CT slice | 512x512 | Liver | Image width 439 mm

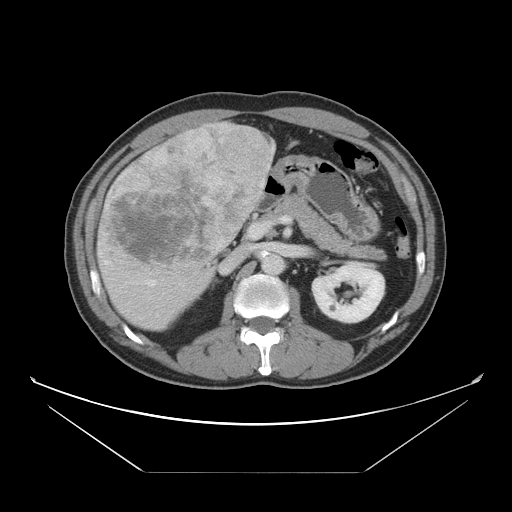
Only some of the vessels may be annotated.
5 hepatic vessel regions are bounded by 101 260 110 264, 147 291 148 292, 179 283 181 284, 146 279 156 286, 103 270 106 272. The liver tumor lies within 103 126 270 267.